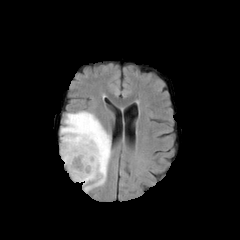
FLAIR MRI.
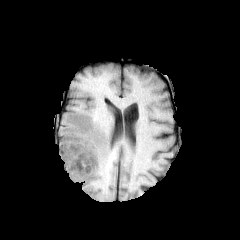
T1-weighted MRI of the same slice.
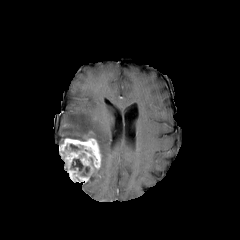
Post-contrast T1-weighted MRI of the same slice.
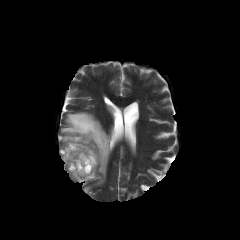
T2-weighted MRI.
The non-enhancing tumor core is at [72,159,82,170]. The edema is at [61,111,110,191]. The enhancing tumor lies within [59,136,101,182].